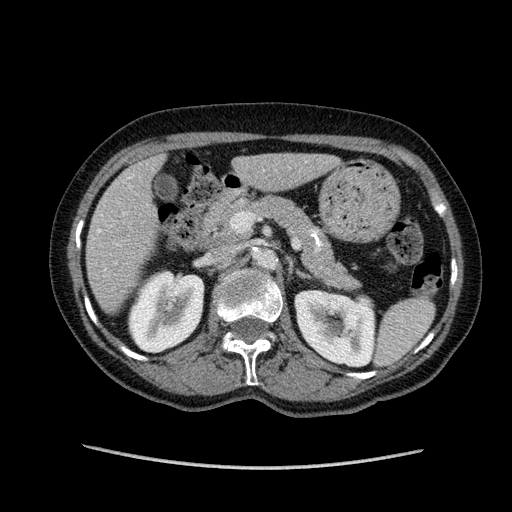
CT, Image size 512x512
<segmentation>
  <liver>(left=86, top=159, right=159, bottom=304), (left=238, top=152, right=331, bottom=189)</liver>
  <kidney>(left=295, top=291, right=373, bottom=365), (left=130, top=272, right=203, bottom=351)</kidney>
</segmentation>